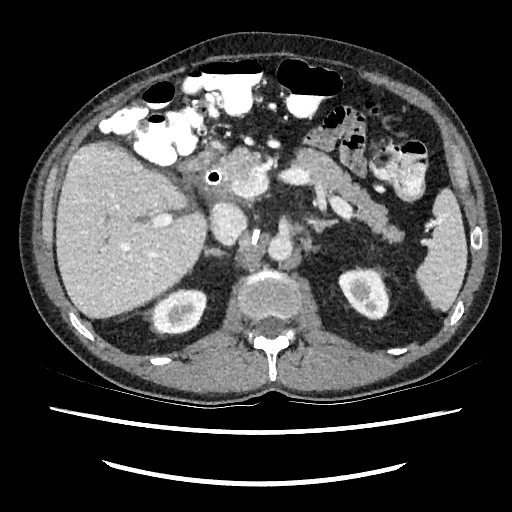 512x512 px | CT slice
2 kidney regions are bounded by (x1=339, y1=271, x2=387, y2=317), (x1=154, y1=291, x2=205, y2=332). The liver is bounded by (x1=56, y1=144, x2=207, y2=317). The liver lesion is at (x1=106, y1=144, x2=114, y2=151).